FLAIR MRI.
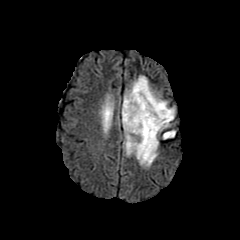
T1-weighted MR.
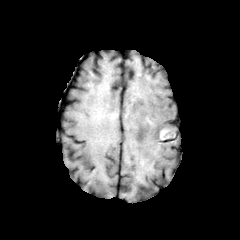
Post-contrast T1-weighted MR.
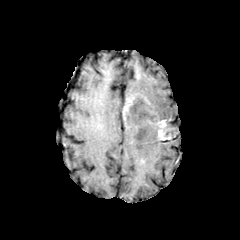
T2-weighted MR.
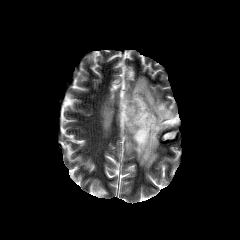
<segmentation>
  <edema>x1=104, y1=103, x2=112, y2=127; x1=122, y1=76, x2=175, y2=166</edema>
  <enhancing_tumor>x1=123, y1=98, x2=131, y2=114; x1=156, y1=120, x2=167, y2=135</enhancing_tumor>
  <non-enhancing_tumor_core>x1=121, y1=94, x2=154, y2=135; x1=159, y1=130, x2=172, y2=138</non-enhancing_tumor_core>
</segmentation>